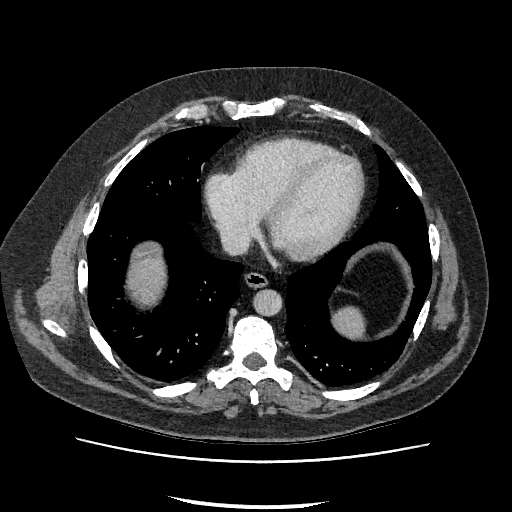

Image size 512x512; CT slice
Liver: bounding box (x1=129, y1=258, x2=163, y2=302).